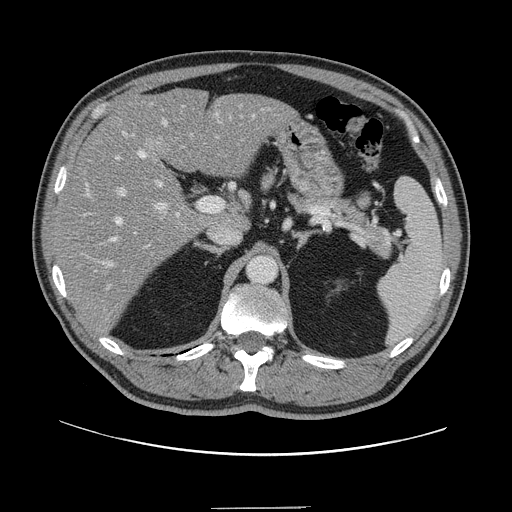

CT slice

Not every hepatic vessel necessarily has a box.
15 hepatic vessel regions are located at [115, 217, 122, 223], [139, 151, 145, 157], [157, 181, 162, 186], [163, 119, 166, 124], [108, 286, 109, 288], [118, 189, 125, 195], [201, 209, 203, 210], [87, 184, 89, 195], [111, 238, 117, 241], [124, 133, 126, 135], [117, 157, 119, 158], [177, 214, 178, 215], [156, 204, 165, 212], [102, 263, 112, 266], [215, 113, 218, 118].